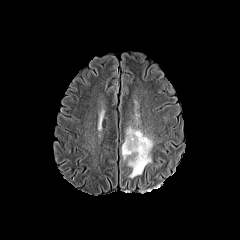
FLAIR MR image.
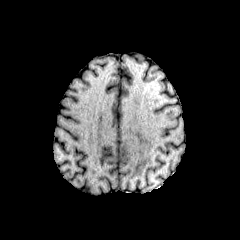
Same slice, T1-weighted MR.
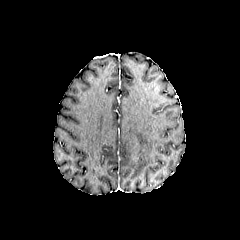
Post-contrast T1-weighted MRI.
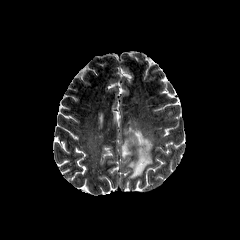
T2-weighted MR of the same slice.
* edema: [121,122,153,178]